512x512 px | CT

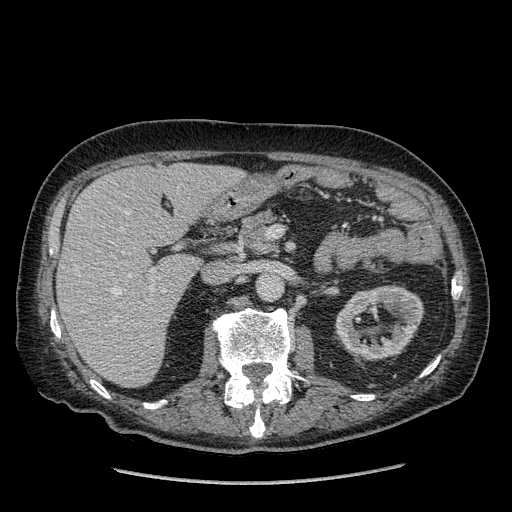
* kidney: (336,286,423,360)
* liver: (57,163,240,387)